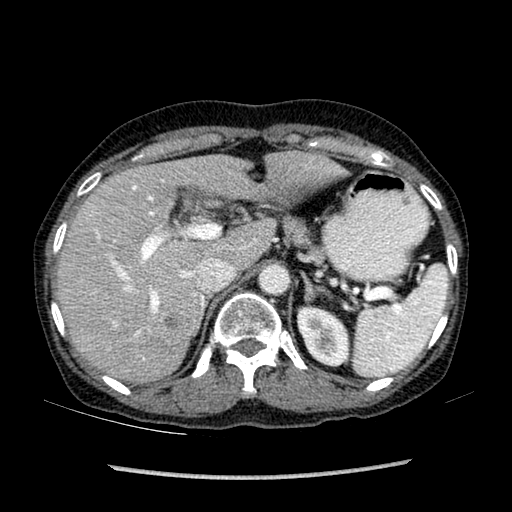

CT image
Kidney = rect(298, 308, 347, 364).
Focal liver lesion = rect(162, 312, 186, 330).
Liver = rect(58, 155, 274, 381); rect(266, 152, 337, 185).